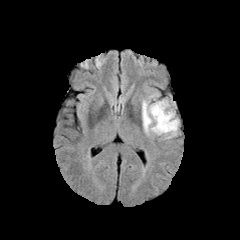
FLAIR MR image.
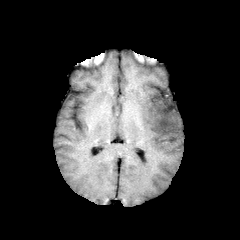
T1-weighted MR image.
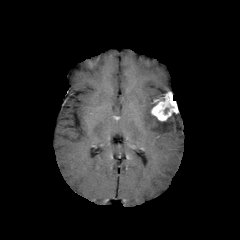
Post-contrast T1-weighted MRI.
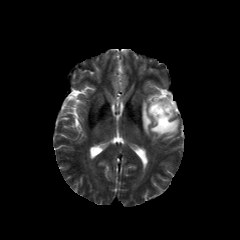
T2-weighted MR image.
Head
Segmented structures:
- enhancing tumor: l=150, t=92, r=178, b=121
- edema: l=142, t=92, r=179, b=138